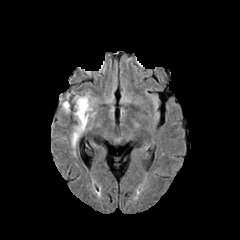
FLAIR MR.
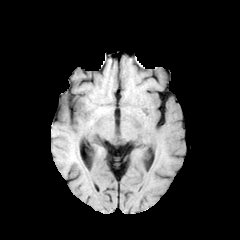
Same slice, T1-weighted magnetic resonance.
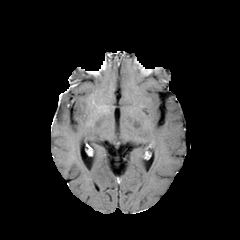
Same slice, post-contrast T1-weighted MRI.
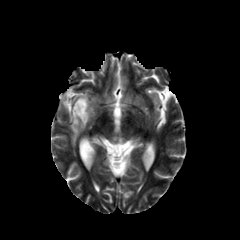
T2-weighted MRI.
240x240 px
The edema lies within x1=61, y1=93, x2=96, y2=147.